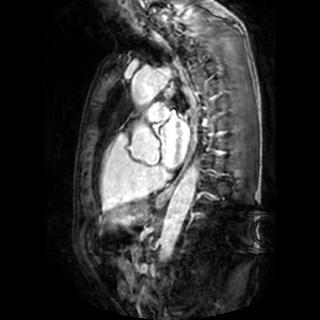
MR. The left atrium is located at x1=161 y1=115 x2=189 y2=167.